Image width 400 mm; CT image; 512x512

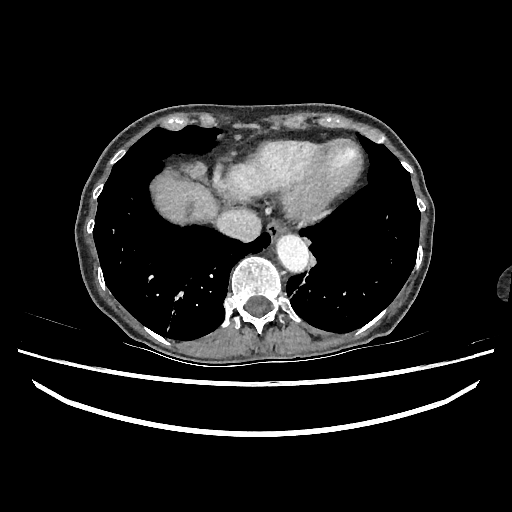 liver: [153, 176, 216, 222]